FLAIR magnetic resonance.
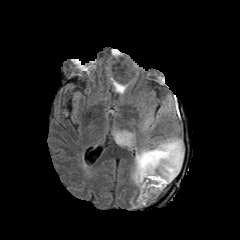
T1-weighted magnetic resonance.
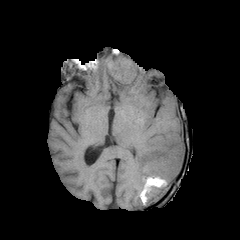
Post-contrast T1-weighted MR image.
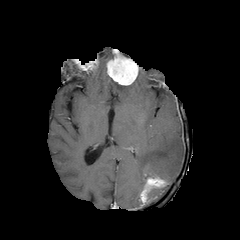
T2-weighted MR image.
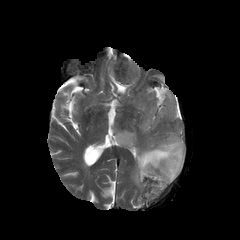
4 edema regions are located at region(133, 134, 184, 192); region(148, 188, 163, 196); region(114, 84, 128, 93); region(120, 134, 131, 146). 2 non-enhancing tumor core regions appear at region(107, 55, 136, 82); region(144, 172, 169, 187). 2 enhancing tumor regions are bounded by region(141, 176, 165, 202); region(107, 67, 134, 85).